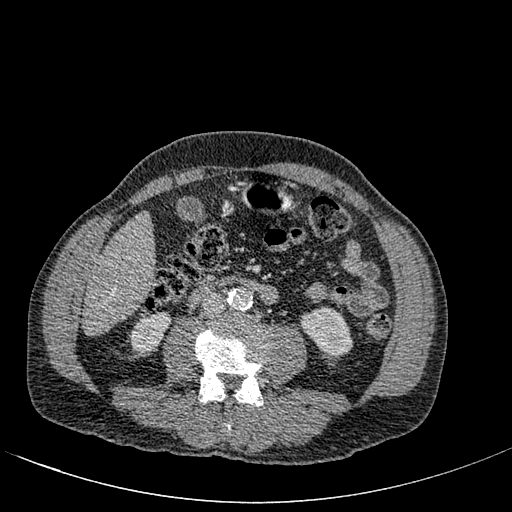
Image size 512x512; Abdomen; CT scan slice
2 kidney regions are bounded by x1=131 y1=312 x2=170 y2=355, x1=301 y1=307 x2=352 y2=357. The liver is located at x1=82 y1=212 x2=154 y2=333.